Liver; Slice 436 of 836; CT slice; Field of view 348x348 mm
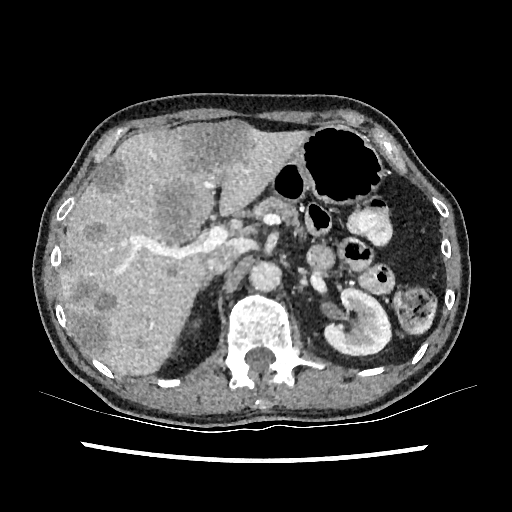
liver:
  - box(60, 129, 308, 374)
focal_liver_lesion:
  - box(156, 183, 198, 242)
  - box(71, 314, 109, 352)
  - box(61, 254, 74, 269)
  - box(84, 222, 106, 241)
  - box(70, 279, 98, 303)
  - box(92, 159, 124, 192)
  - box(93, 290, 117, 312)
  - box(171, 122, 256, 173)
  - box(135, 336, 146, 347)
  - box(167, 264, 177, 276)
kidney:
  - box(312, 277, 325, 291)
  - box(323, 289, 394, 358)